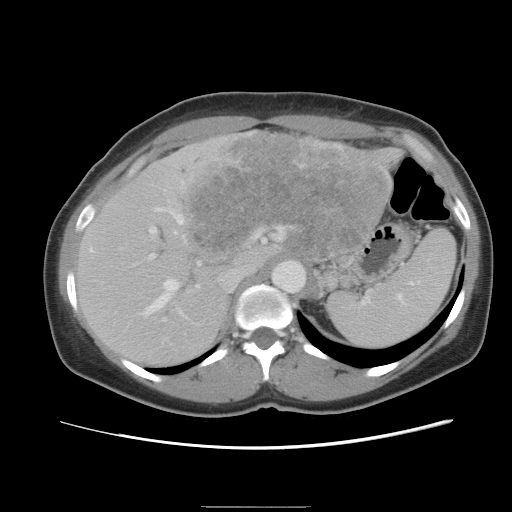 CT
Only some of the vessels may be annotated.
Hepatic vessel = bbox(197, 261, 200, 264); bbox(257, 236, 264, 240); bbox(155, 207, 182, 222); bbox(217, 248, 262, 291); bbox(180, 312, 185, 317); bbox(195, 285, 198, 287); bbox(147, 279, 177, 311); bbox(174, 231, 175, 232); bbox(89, 247, 91, 250); bbox(149, 254, 154, 257); bbox(275, 235, 281, 239); bbox(163, 318, 165, 319); bbox(181, 182, 182, 183); bbox(150, 227, 156, 234).
Liver tumor = bbox(182, 134, 385, 262).